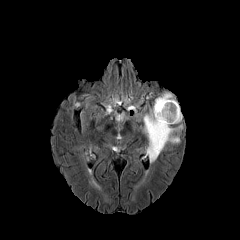
FLAIR MRI.
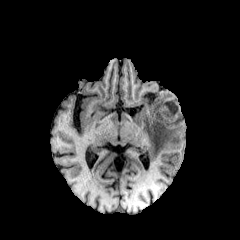
T1-weighted MRI.
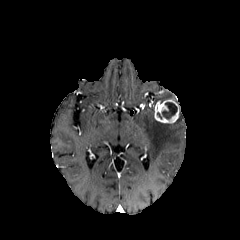
Post-contrast T1-weighted MR.
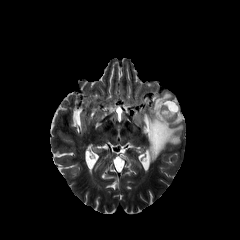
T2-weighted MR.
Image size 240x240 | Brain
Findings:
• edema: [143, 111, 183, 164], [155, 92, 173, 104]
• non-enhancing tumor core: [162, 101, 177, 118]
• enhancing tumor: [154, 99, 178, 123]